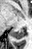 Magnetic resonance.
posterior hippocampus: rect(11, 29, 24, 39)